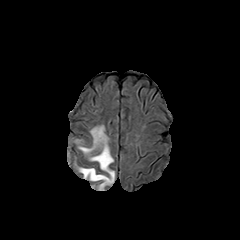
FLAIR MRI.
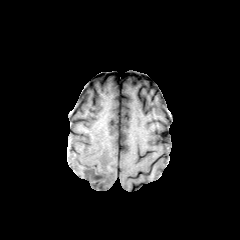
T1-weighted MR image of the same slice.
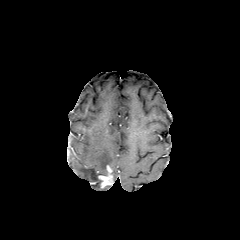
Post-contrast T1-weighted MR image.
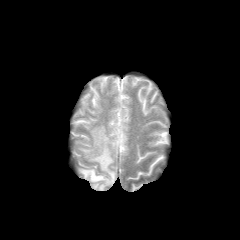
T2-weighted MR image.
Brain; 240x240
The edema is at 78:126:113:189. The enhancing tumor is at 98:167:112:187.